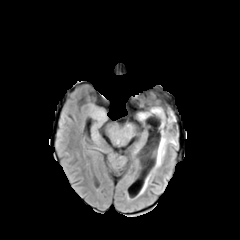
FLAIR MR.
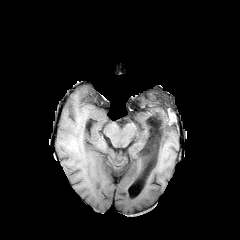
T1-weighted MR image.
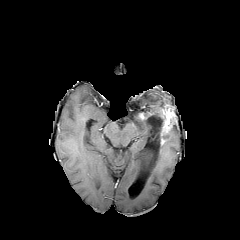
Same slice, post-contrast T1-weighted MR.
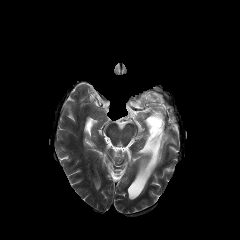
T2-weighted magnetic resonance of the same slice.
Edema: bounding box bbox=[140, 125, 177, 194]; bbox=[152, 134, 159, 144].
Enhancing tumor: bounding box bbox=[157, 105, 173, 145].
Non-enhancing tumor core: bounding box bbox=[150, 102, 163, 141].